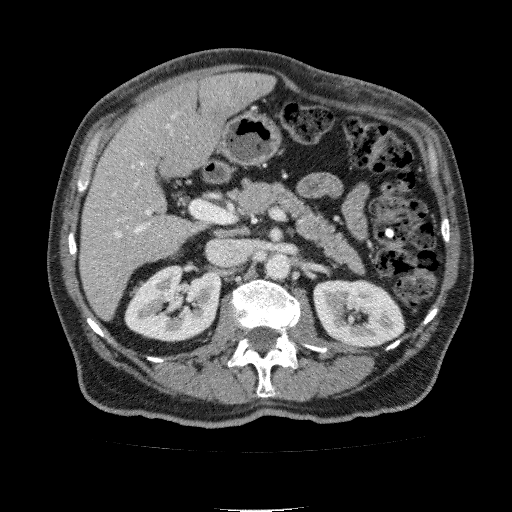

Abdomen, Computed tomography

liver: (x1=81, y1=73, x2=276, y2=320) | kidney: (x1=314, y1=281, x2=403, y2=346), (x1=125, y1=266, x2=220, y2=340)